FLAIR MRI.
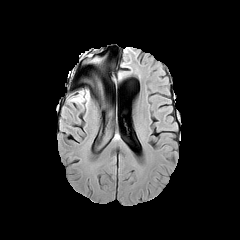
T1-weighted MRI.
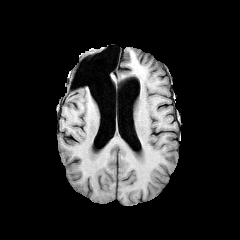
Post-contrast T1-weighted MRI.
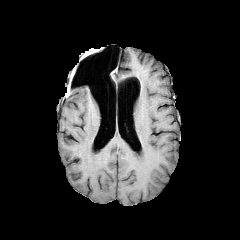
T2-weighted MR.
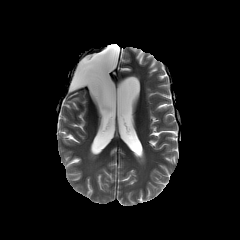
Brain
2 edema regions are located at l=85, t=54, r=100, b=62; l=76, t=93, r=86, b=102.